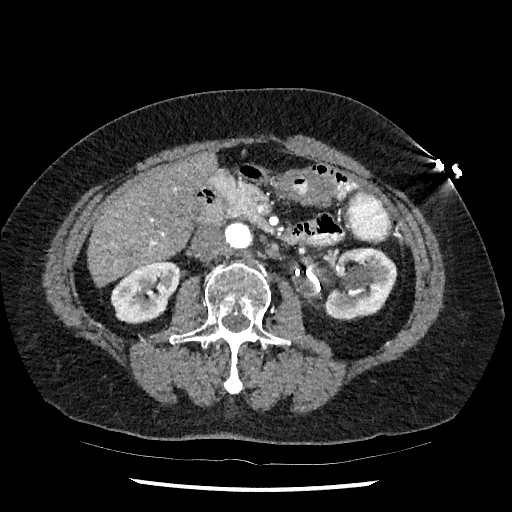

Abdomen; Computed tomography

The liver is bounded by region(88, 152, 216, 286). 2 kidney regions appear at region(111, 262, 179, 322); region(326, 248, 396, 318).